FLAIR MR.
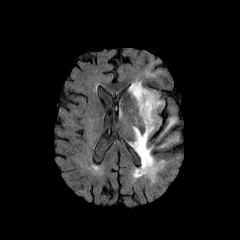
T1-weighted MRI.
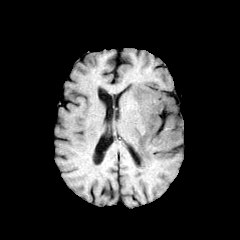
Post-contrast T1-weighted magnetic resonance.
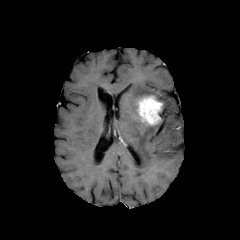
T2-weighted magnetic resonance.
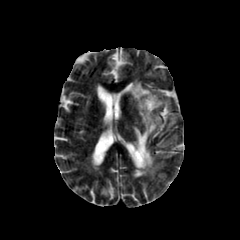
Brain; 240x240 px
Enhancing tumor — [x1=137, y1=95, x2=164, y2=126].
Edema — [x1=128, y1=125, x2=157, y2=177], [x1=160, y1=134, x2=178, y2=147], [x1=161, y1=112, x2=177, y2=135], [x1=128, y1=80, x2=159, y2=106].